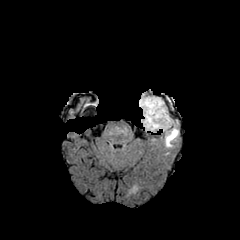
FLAIR MR image.
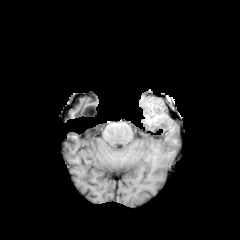
T1-weighted MR.
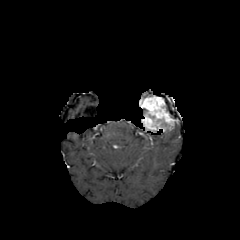
Post-contrast T1-weighted magnetic resonance of the same slice.
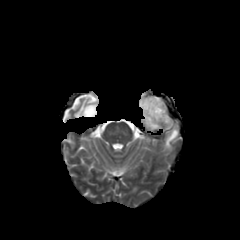
T2-weighted magnetic resonance.
The enhancing tumor appears at (139,95,174,131). The edema is located at (164,126,178,147).